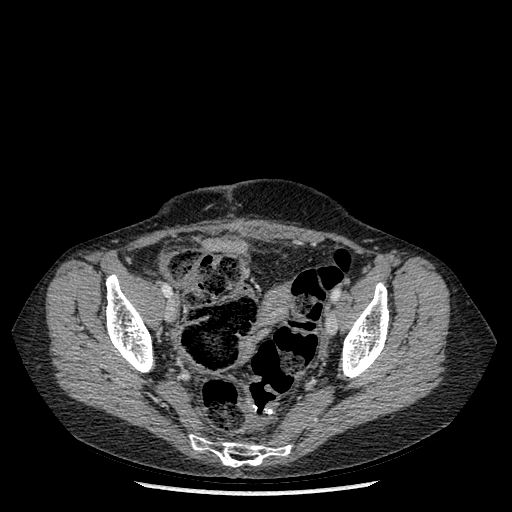

CT scan slice. Image size 512x512.

3 bone regions are located at [x1=341, y1=282, x2=388, y2=378], [x1=106, y1=274, x2=153, y2=372], [x1=189, y1=434, x2=291, y2=466].